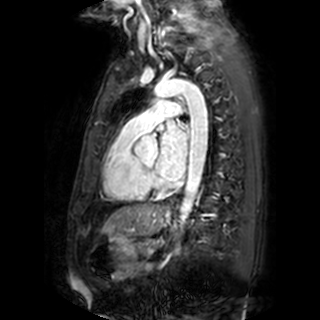 320x320 px, MRI slice
* left atrium: x1=156, y1=120, x2=187, y2=181